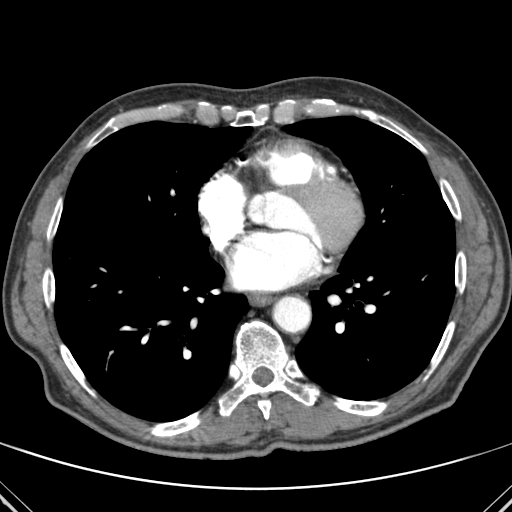 CT image | Thorax | Image size 512x512
<segmentation>
  <lung>(x1=53, y1=121, x2=251, y2=421), (x1=283, y1=116, x2=455, y2=399)</lung>
  <bone>(x1=455, y1=251, x2=466, y2=292), (x1=219, y1=321, x2=319, y2=419), (x1=365, y1=111, x2=426, y2=152), (x1=42, y1=269, x2=54, y2=306), (x1=60, y1=345, x2=93, y2=395), (x1=88, y1=118, x2=117, y2=146), (x1=429, y1=321, x2=454, y2=372), (x1=314, y1=99, x2=336, y2=108), (x1=440, y1=179, x2=460, y2=219), (x1=150, y1=412, x2=200, y2=436), (x1=231, y1=110, x2=266, y2=126), (x1=333, y1=398, x2=386, y2=415), (x1=47, y1=198, x2=61, y2=239)</bone>
</segmentation>